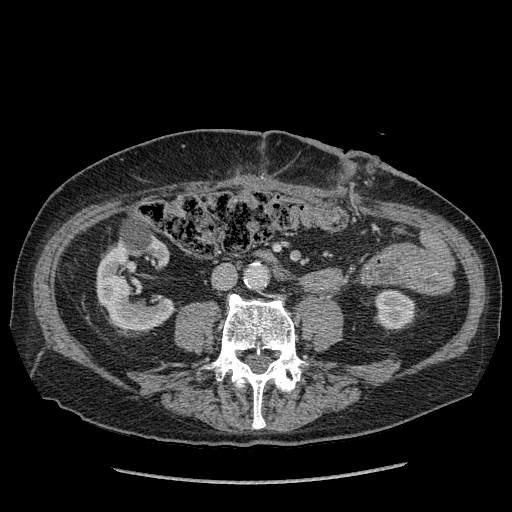
Abdomen. 512x512. Computed tomography. Segmented structures:
* kidney: rect(97, 242, 173, 330); rect(375, 290, 414, 328); rect(148, 240, 168, 265)